CT

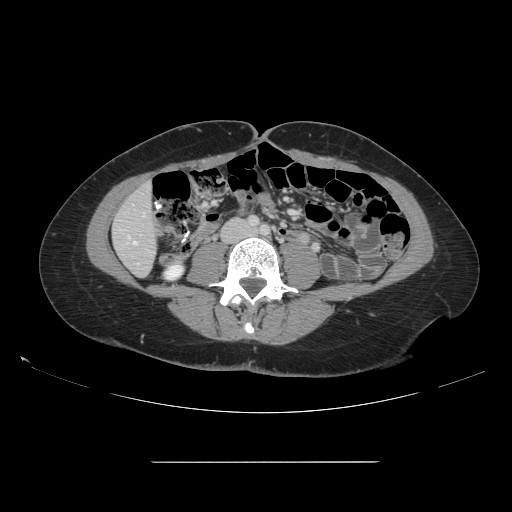

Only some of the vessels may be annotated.
Hepatic vessel: bounding box [128, 236, 130, 238], [133, 242, 137, 244], [143, 213, 145, 216].